FLAIR MR image.
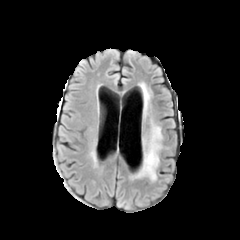
T1-weighted MRI.
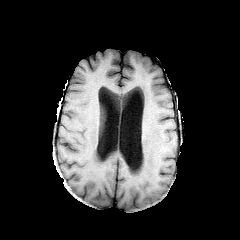
Post-contrast T1-weighted MR.
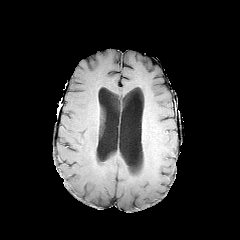
T2-weighted MR image.
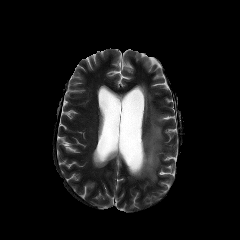
240x240.
2 edema regions are bounded by [133, 122, 161, 180], [140, 84, 150, 117].